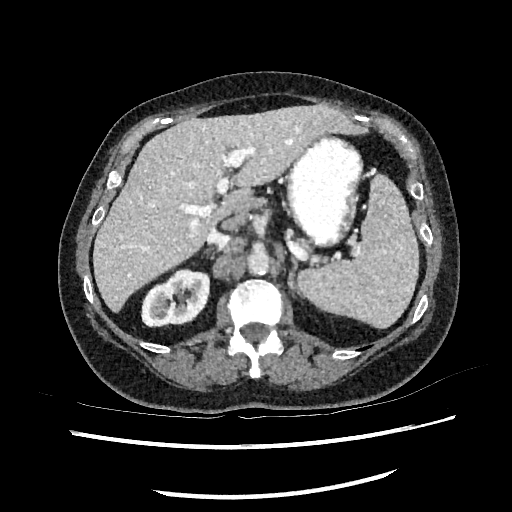
CT image
* liver: region(94, 105, 368, 313)
* kidney: region(142, 271, 208, 325)